240x240. Field of view 240 mm wide, 1.00 mm slice spacing. Head. Slice 81/155.
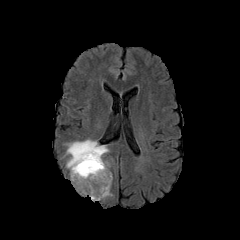
FLAIR MR.
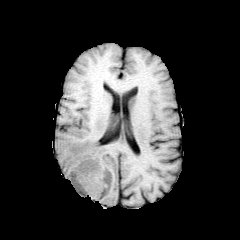
T1-weighted MRI.
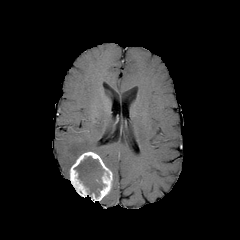
Post-contrast T1-weighted MR.
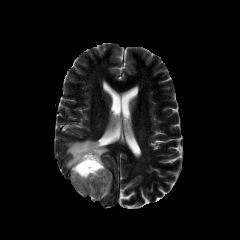
Same slice, T2-weighted MR image.
Enhancing tumor — 70:152:112:200.
Non-enhancing tumor core — 75:156:103:196.
Edema — 65:139:109:169.